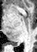
Image size 37x52. Magnetic resonance. Hippocampus.

<segmentation>
  <posterior_hippocampus>bbox=[12, 42, 17, 45]</posterior_hippocampus>
</segmentation>